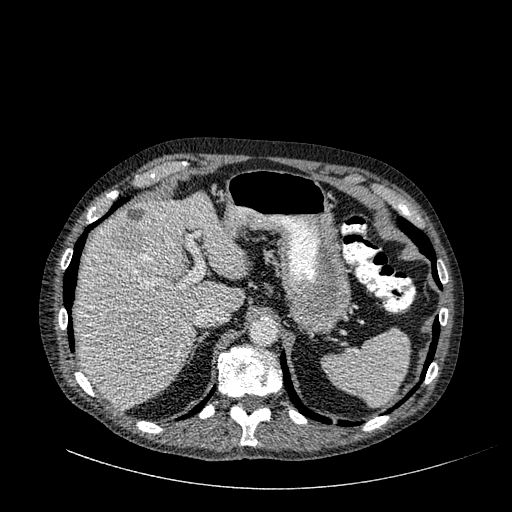
Image size 512x512. CT slice. Abdomen.

The liver is bounded by (x1=75, y1=192, x2=245, y2=408). 2 focal liver lesion regions are bounded by (x1=115, y1=224, x2=144, y2=252), (x1=127, y1=209, x2=144, y2=220).